Slice index 408 | CT slice 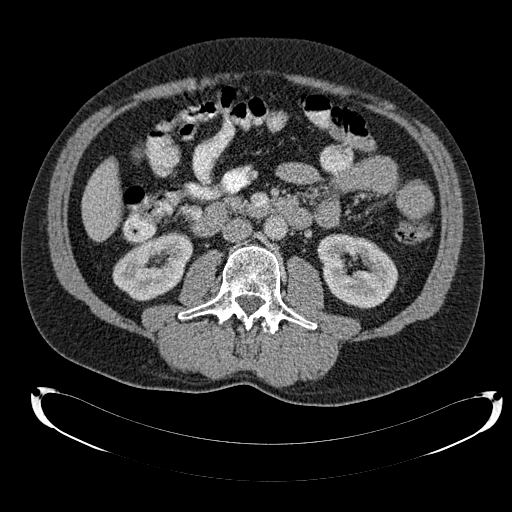
Liver: bounding box <bbox>82, 163, 120, 240</bbox>.
Kidney: bounding box <bbox>113, 234, 191, 299</bbox>, <bbox>318, 234, 397, 307</bbox>.